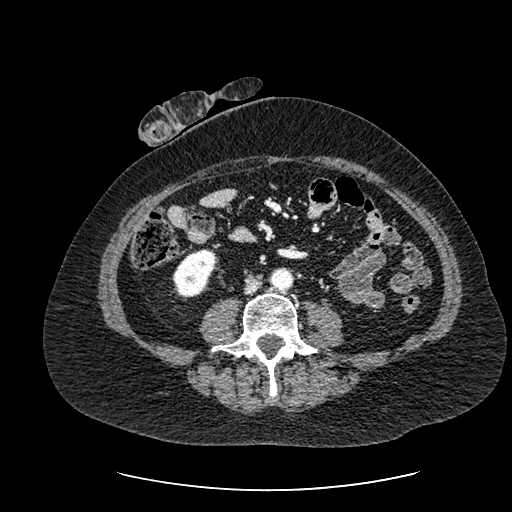
Abdomen, Image size 512x512, CT scan slice
kidney:
  - 173, 250, 215, 296